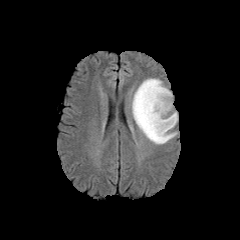
FLAIR MR.
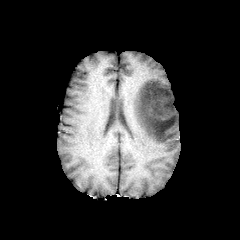
T1-weighted MR.
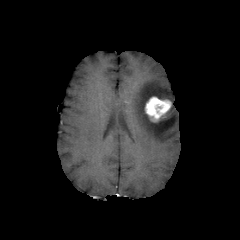
Post-contrast T1-weighted MR image of the same slice.
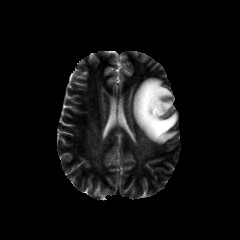
T2-weighted magnetic resonance.
240x240. Brain.
Edema — (left=131, top=78, right=177, bottom=144).
Enhancing tumor — (left=145, top=96, right=173, bottom=122).